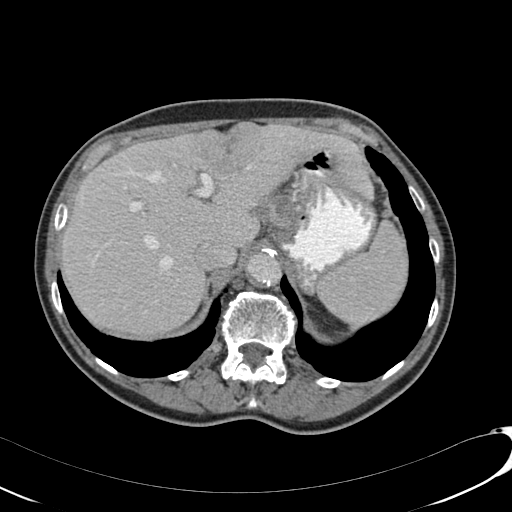

Liver, Computed tomography
Findings:
* liver: [63, 124, 372, 335]
* liver lesion: [200, 123, 261, 173]